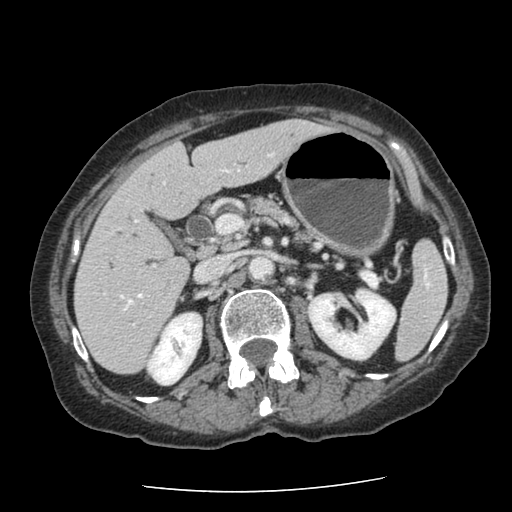
512x512; CT; Abdomen
<segmentation>
  <pancreas>left=246, top=196, right=288, bottom=221; left=298, top=232, right=306, bottom=241</pancreas>
</segmentation>